FLAIR MR.
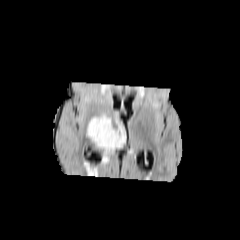
T1-weighted MRI.
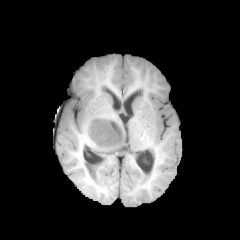
Post-contrast T1-weighted MR image.
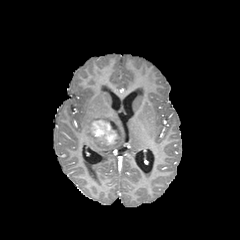
T2-weighted MR.
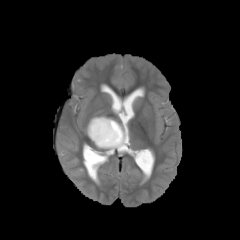
Brain.
Non-enhancing tumor core: 102 119 124 142.
Edema: 86 129 123 150.
Enhancing tumor: 90 119 117 146.